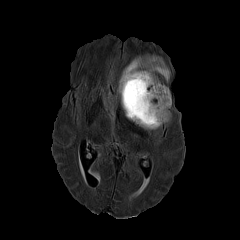
FLAIR MRI.
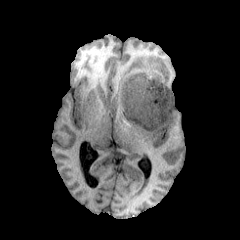
T1-weighted magnetic resonance of the same slice.
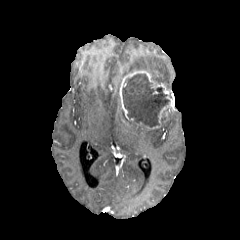
Same slice, post-contrast T1-weighted MR image.
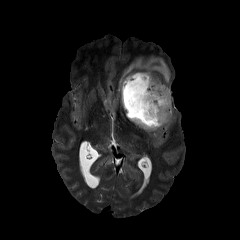
T2-weighted MR.
Brain
Non-enhancing tumor core — <bbox>122, 73, 171, 127</bbox>.
Edema — <bbox>117, 54, 170, 92</bbox>.
Enhancing tumor — <bbox>119, 71, 169, 121</bbox>, <bbox>158, 98, 173, 124</bbox>.